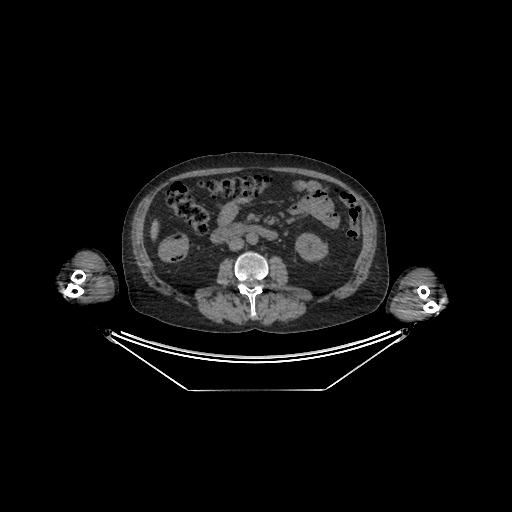 CT scan slice. Abdomen. Segmented structures:
* liver: [151, 221, 157, 238]
* kidney: [295, 233, 328, 261]